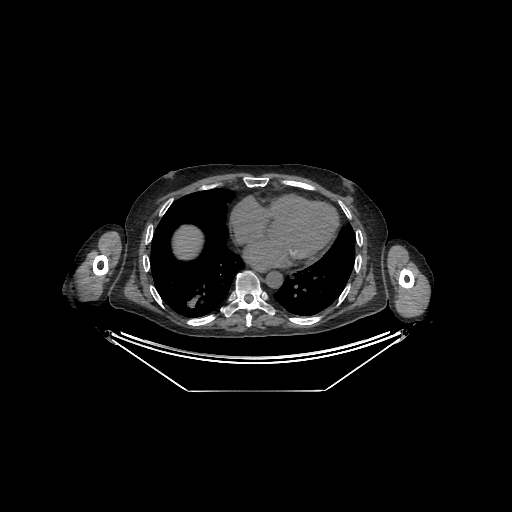
Liver. CT scan slice. The liver appears at (173,225,202,258).